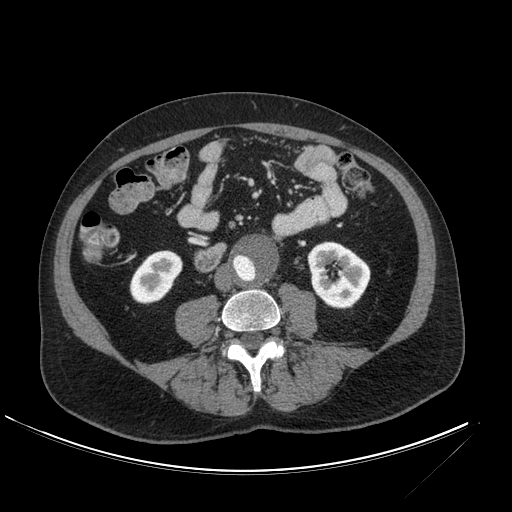
Abdomen. CT scan slice. 2 kidney regions are bounded by [308,242,369,307], [131,251,181,302].